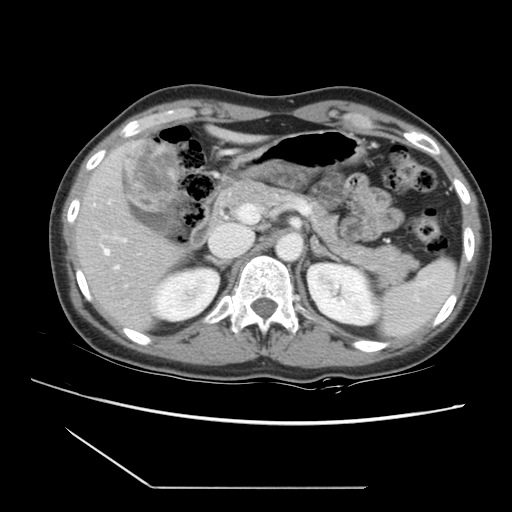

CT slice.

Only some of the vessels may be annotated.
{
  "hepatic_vessel": [
    "<bbox>113, 150, 121, 158</bbox>",
    "<bbox>93, 204, 95, 206</bbox>",
    "<bbox>102, 235, 127, 242</bbox>",
    "<bbox>114, 266, 121, 269</bbox>",
    "<bbox>100, 243, 110, 255</bbox>",
    "<bbox>108, 200, 111, 204</bbox>",
    "<bbox>107, 163, 110, 172</bbox>"
  ],
  "liver_tumor": [
    "<bbox>124, 140, 178, 211</bbox>"
  ]
}